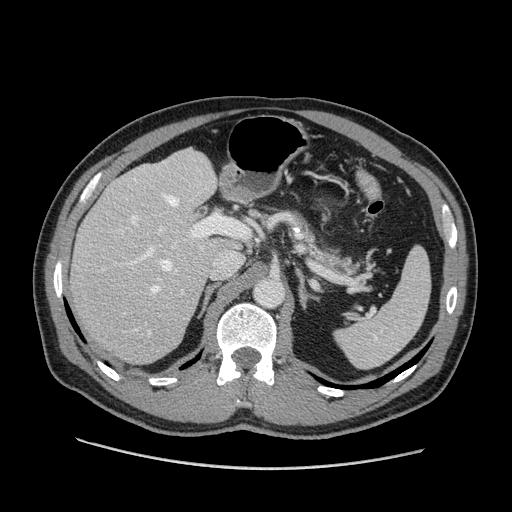 Image size 512x512. CT slice. Annotated regions:
* pancreas: bbox(284, 210, 362, 277)